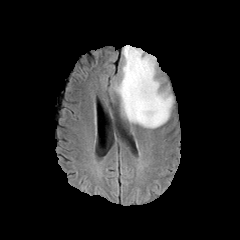
FLAIR MRI.
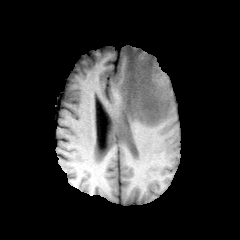
T1-weighted MR.
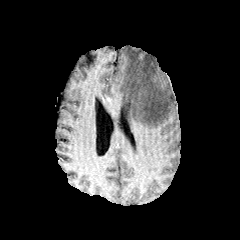
Same slice, post-contrast T1-weighted MRI.
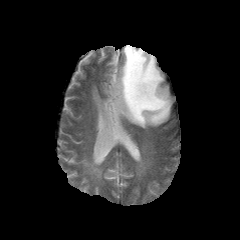
T2-weighted magnetic resonance.
Head.
The edema is located at 110,45,173,128.